Image size 512x512 | CT | Liver 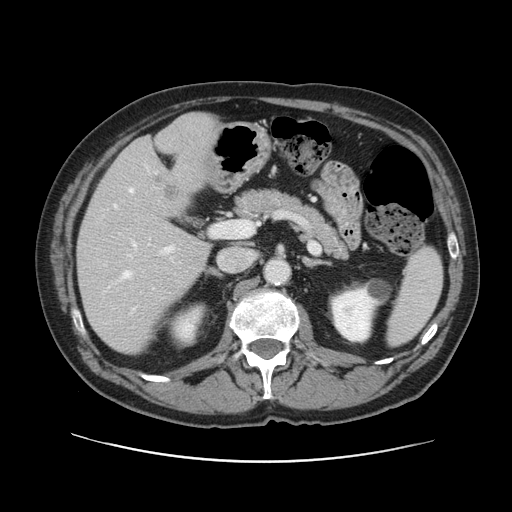 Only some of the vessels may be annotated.
Findings:
- hepatic vessel: 130,188,132,191; 161,246,172,253; 114,204,116,207; 134,243,135,246; 119,271,130,279